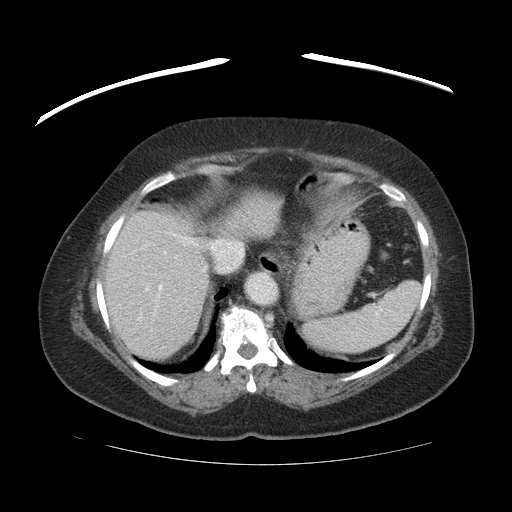

Computed tomography
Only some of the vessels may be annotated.
hepatic vessel: (left=202, top=267, right=205, bottom=270), (left=210, top=240, right=243, bottom=272), (left=180, top=236, right=197, bottom=245), (left=159, top=285, right=161, bottom=289), (left=146, top=288, right=147, bottom=290)